CT slice

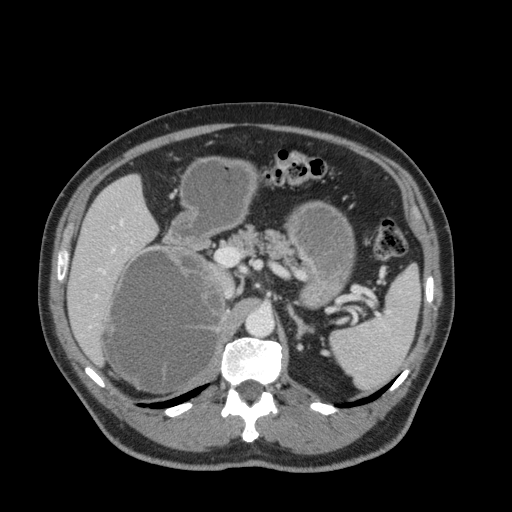
Annotated regions:
• liver: rect(69, 176, 157, 364)